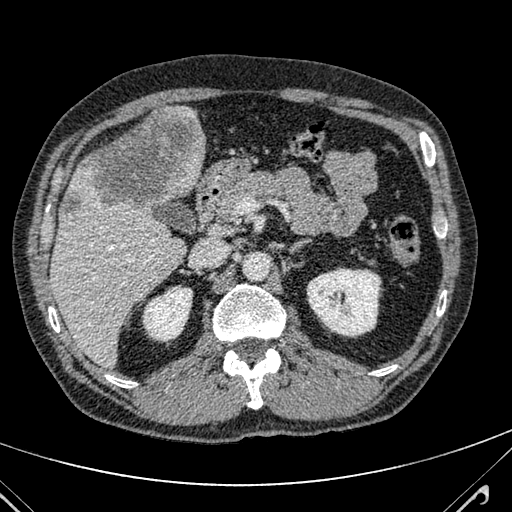
Image size 512x512, CT slice

Hepatic lesion: (x1=60, y1=189, x2=80, y2=213), (x1=82, y1=108, x2=204, y2=207).
Liver: (x1=52, y1=156, x2=184, y2=367), (x1=169, y1=107, x2=200, y2=129), (x1=155, y1=157, x2=204, y2=204).